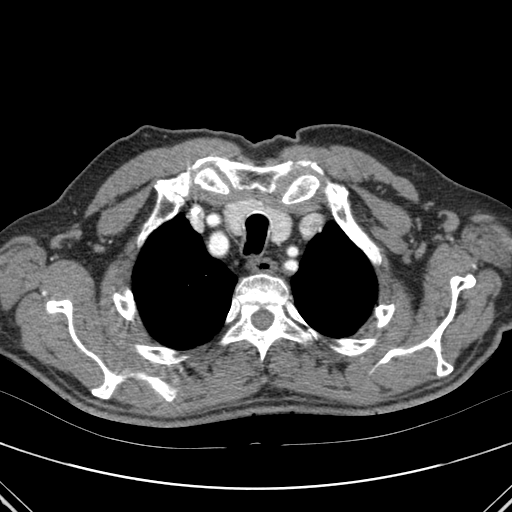

CT image; Thorax; 512x512

Annotated regions:
* lung: [291,222,377,337], [132,213,237,349]
* bone: [135,345,185,364], [282,175,319,203], [46,299,122,398], [147,376,175,401], [325,181,380,263], [112,290,135,320], [333,339,376,355], [194,168,229,194], [221,274,317,359], [375,274,475,376], [139,157,322,244], [375,304,394,327]